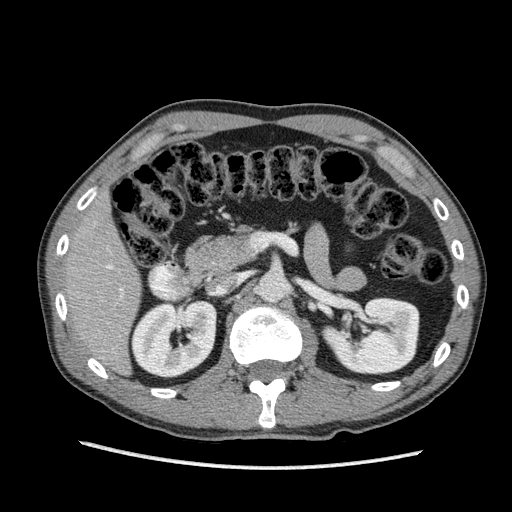
CT slice. Abdomen.
The liver is bounded by box=[61, 193, 141, 375]. 2 kidney regions are bounded by box=[325, 299, 418, 372]; box=[133, 302, 215, 376].